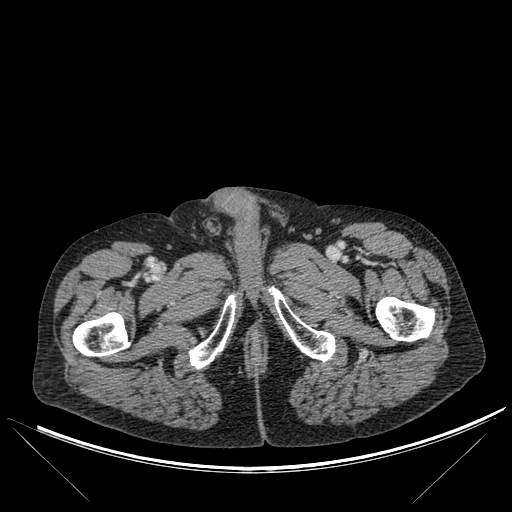

512x512 px | CT slice
bone: bbox=[189, 294, 235, 368]; bbox=[73, 312, 129, 356]; bbox=[376, 297, 434, 341]; bbox=[270, 287, 335, 361]